CT slice. 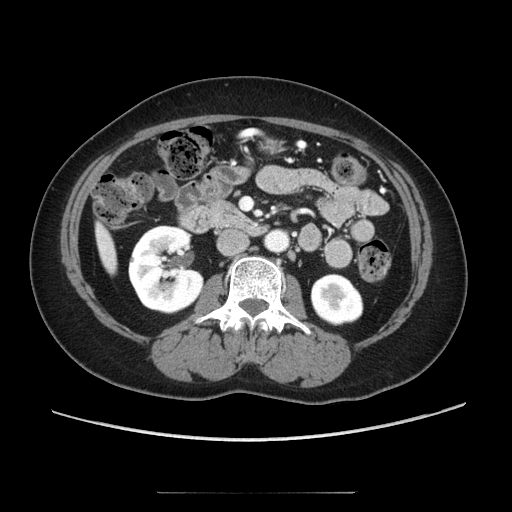 pancreas: bbox=[210, 201, 243, 219]